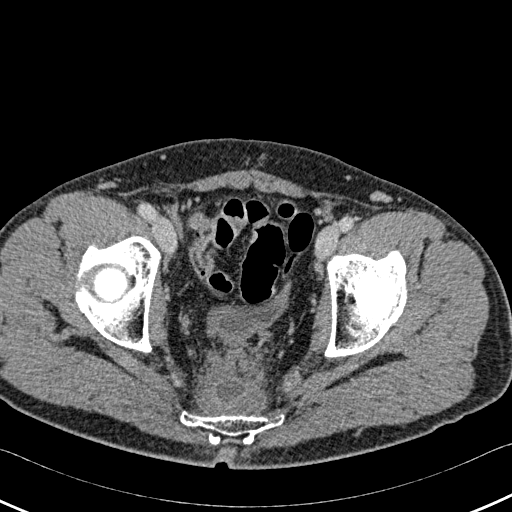 CT scan slice | 512x512 px
{
  "bone": [
    "<bbox>76, 237, 160, 351</bbox>",
    "<bbox>325, 251, 406, 356</bbox>",
    "<bbox>204, 432, 220, 444</bbox>",
    "<bbox>180, 411, 283, 443</bbox>"
  ]
}